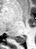

MR, Medial temporal lobe
<segmentation>
  <posterior_hippocampus>bbox=[11, 35, 26, 43]</posterior_hippocampus>
</segmentation>